CT 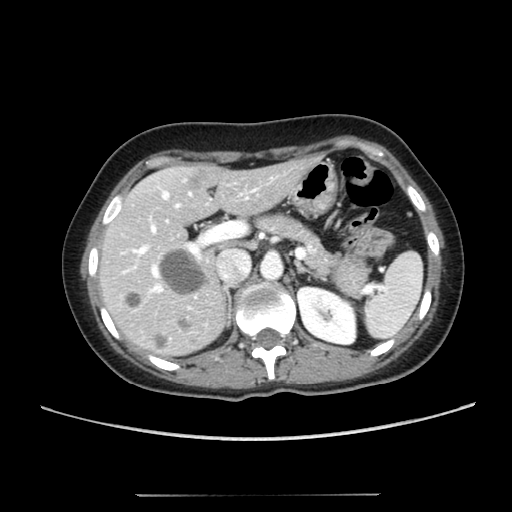
Liver at x1=98 y1=155 x2=323 y2=358.
Kidney at x1=298 y1=288 x2=354 y2=343.
Liver lesion at x1=188 y1=168 x2=205 y2=188, x1=150 y1=332 x2=168 y2=348, x1=177 y1=315 x2=190 y2=329, x1=158 y1=247 x2=211 y2=297, x1=122 y1=290 x2=141 y2=309.